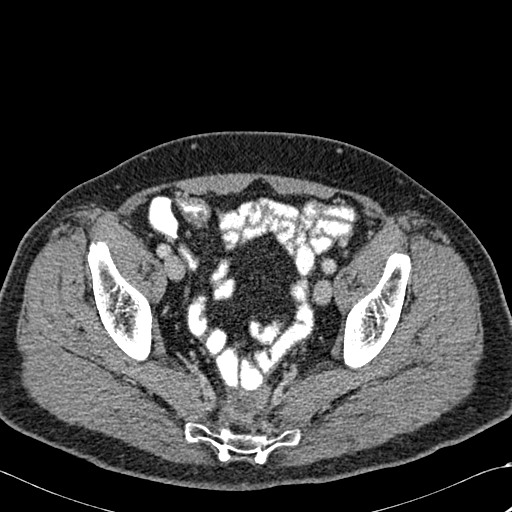
Computed tomography
Bone: box=[88, 242, 151, 360]; box=[185, 423, 299, 463]; box=[344, 253, 410, 367].